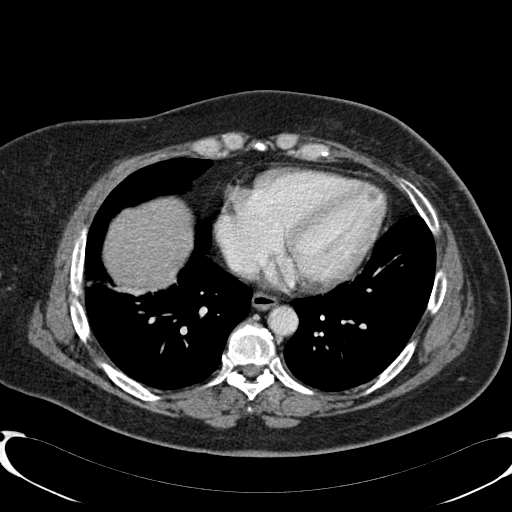 CT
Annotated regions:
• liver: (102,199,191,286)